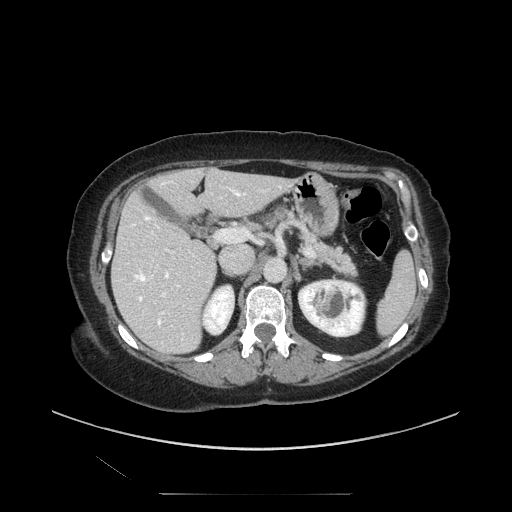

512x512. Abdomen. CT.
2 pancreas regions appear at <bbox>243, 207, 294, 228</bbox>, <bbox>308, 233, 357, 277</bbox>.